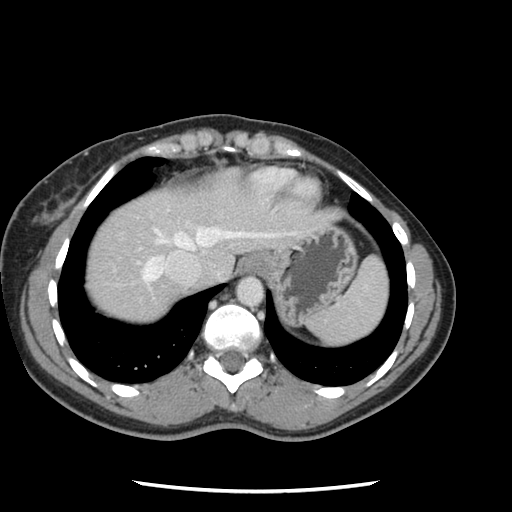
Image size 512x512, CT scan slice, Liver

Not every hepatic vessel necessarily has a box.
Hepatic vessel: bbox(155, 228, 276, 248); bbox(142, 256, 163, 280).